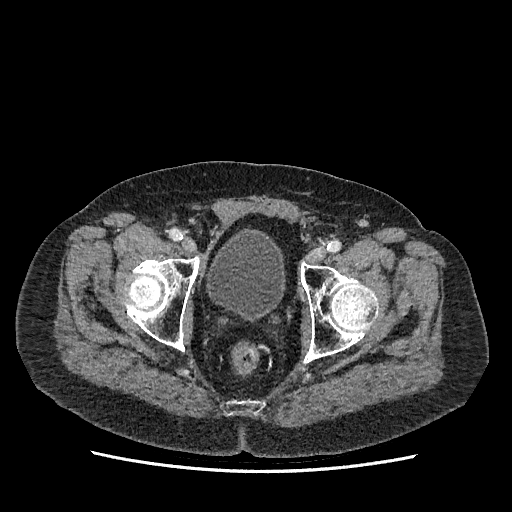 Pelvis | CT slice

Annotated regions:
• urinary bladder: l=206, t=232, r=283, b=318